Image size 512x512 | Computed tomography 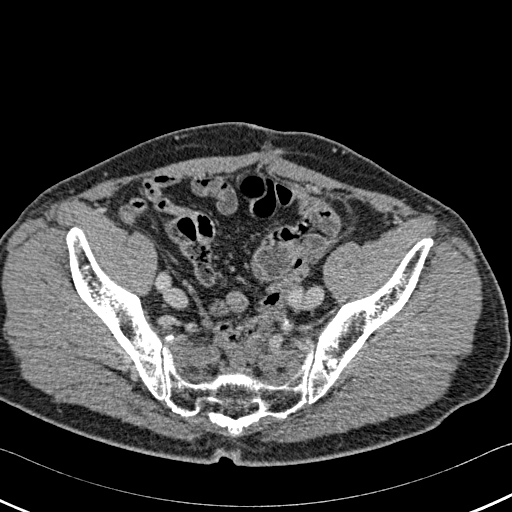

Bone: bounding box rect(67, 227, 432, 433).